CT, 512x512 px 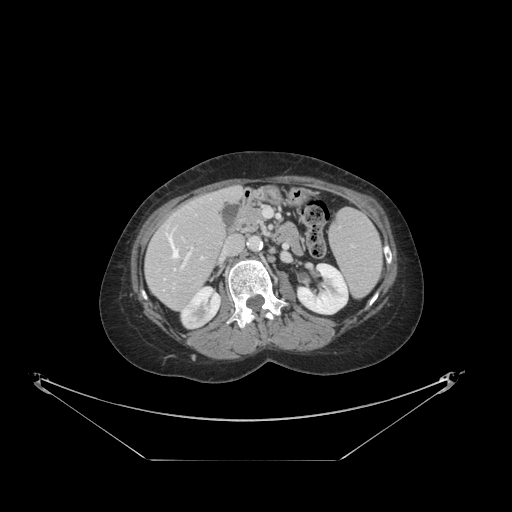 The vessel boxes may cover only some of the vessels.
3 hepatic vessel regions are located at [191,247,192,248], [167,234,177,257], [182,253,190,267].